CT image, Image size 512x512 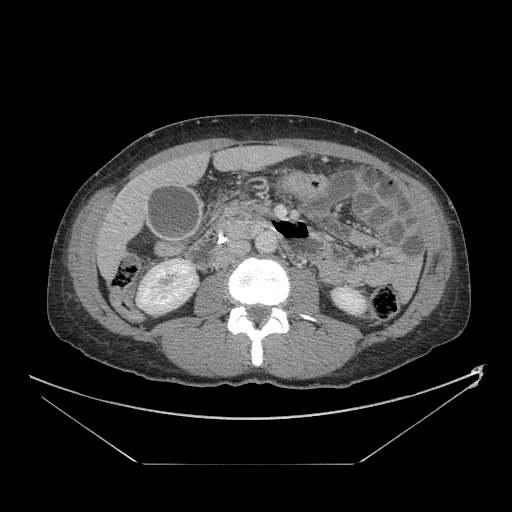 pancreas: <bbox>218, 198, 272, 240</bbox>